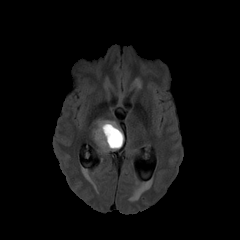
FLAIR MR image.
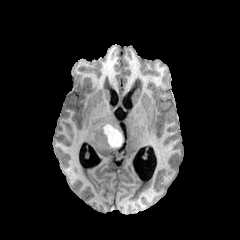
T1-weighted MR of the same slice.
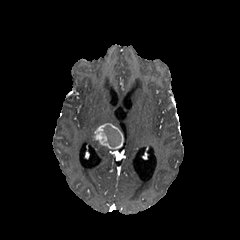
Post-contrast T1-weighted magnetic resonance.
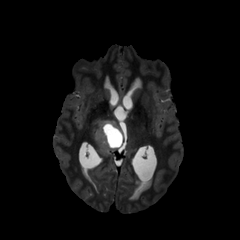
T2-weighted magnetic resonance.
Head. 240x240.
Segmented structures:
• non-enhancing tumor core: [102, 125, 121, 147]
• enhancing tumor: [93, 123, 123, 151]
• edema: [90, 136, 112, 152], [92, 119, 117, 135]